Abdomen, CT slice

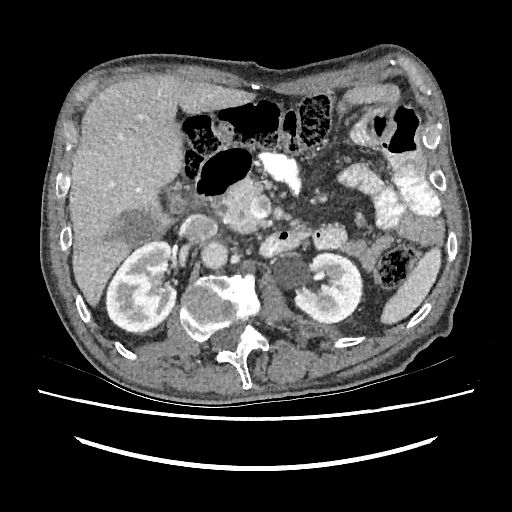 2 kidney regions are located at bbox(295, 253, 361, 322); bbox(107, 242, 175, 331). The liver is at bbox(70, 75, 252, 306). 2 hepatic lesion regions are located at bbox(106, 209, 161, 248); bbox(74, 242, 82, 251).